CT image 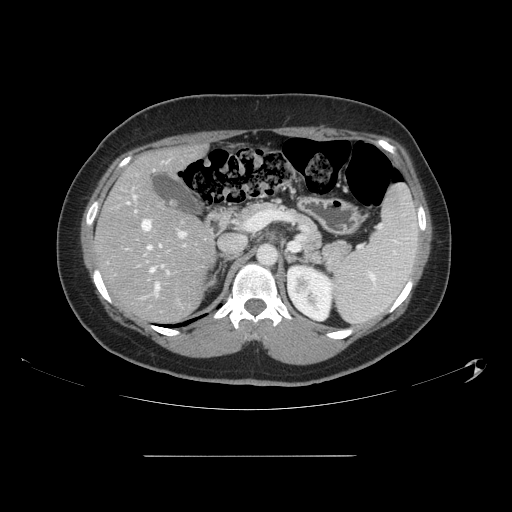
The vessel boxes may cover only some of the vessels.
9 hepatic vessel regions are bounded by <box>154,284,159,295</box>, <box>167,272,168,274</box>, <box>126,202,129,204</box>, <box>150,268,154,271</box>, <box>148,246,151,249</box>, <box>142,220,150,230</box>, <box>178,232,184,236</box>, <box>161,265,163,267</box>, <box>133,195,135,198</box>.